Slice 43/80; CT
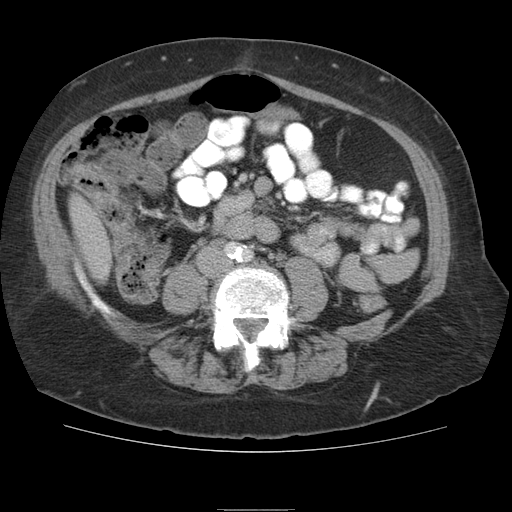

colon tumor: bbox(88, 192, 114, 202); bbox(71, 163, 116, 191)